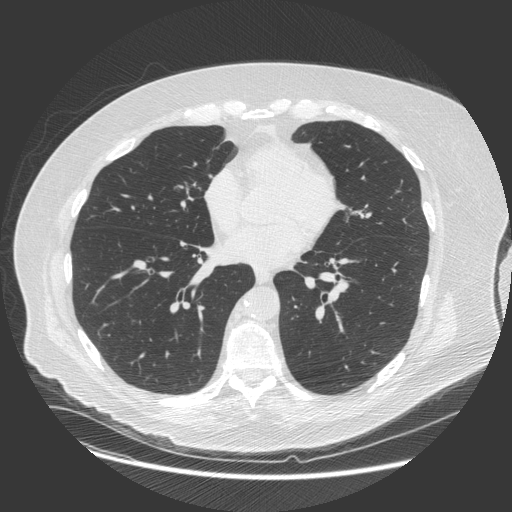

Computed tomography. Chest. lung tumor: x1=109 y1=264 x2=121 y2=273